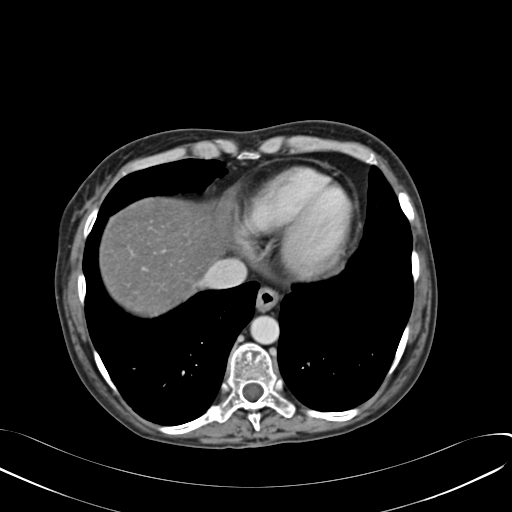 CT scan slice. 512x512. Liver.
liver: (99,199,226,314)